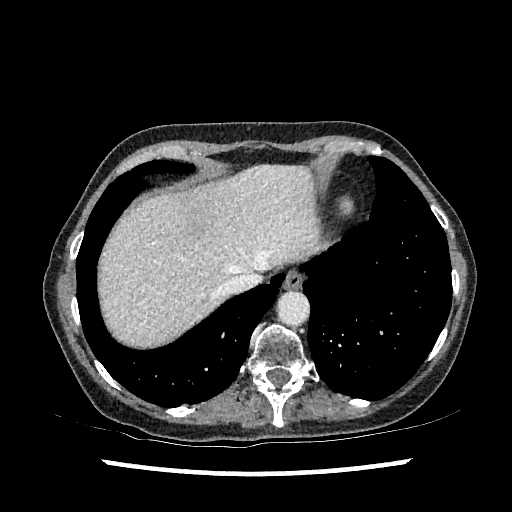

Abdomen. CT scan slice.

Liver — box(98, 166, 317, 345).
Liver lesion — box(190, 223, 203, 238).